Head
FLAIR MR image.
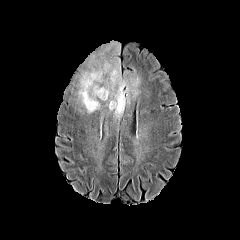
T1-weighted MR image.
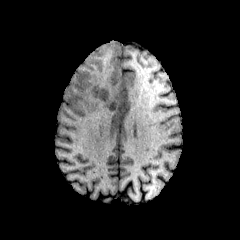
Post-contrast T1-weighted MR.
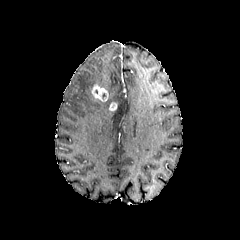
T2-weighted magnetic resonance.
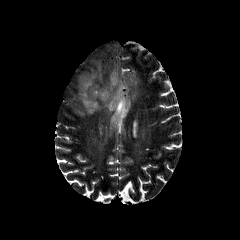
Enhancing tumor = [91,84,108,101].
Edema = [77,58,139,118].